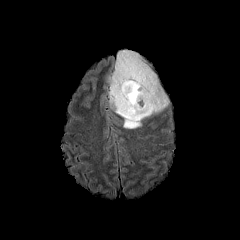
FLAIR MR image.
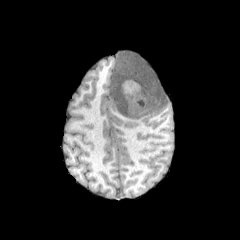
T1-weighted MR.
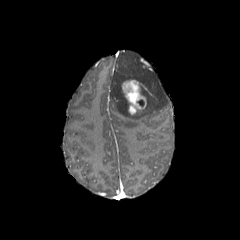
Post-contrast T1-weighted MRI.
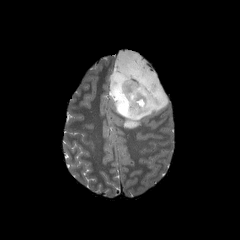
T2-weighted MR of the same slice.
Image size 240x240
Findings:
• edema: {"x1": 110, "y1": 50, "x2": 168, "y2": 128}
• enhancing tumor: {"x1": 120, "y1": 78, "x2": 146, "y2": 115}